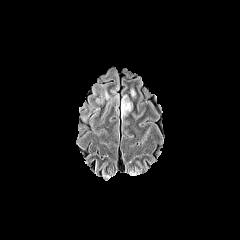
FLAIR MRI.
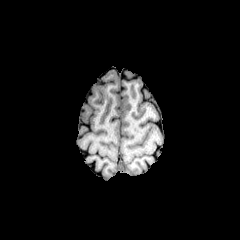
T1-weighted magnetic resonance.
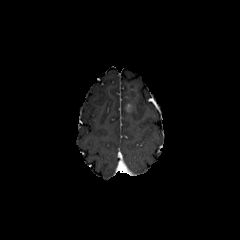
Same slice, post-contrast T1-weighted MR image.
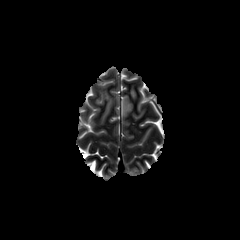
T2-weighted magnetic resonance.
Brain.
Edema: box(104, 90, 112, 104); box(121, 96, 132, 116).